512x512 px, CT image, Abdomen 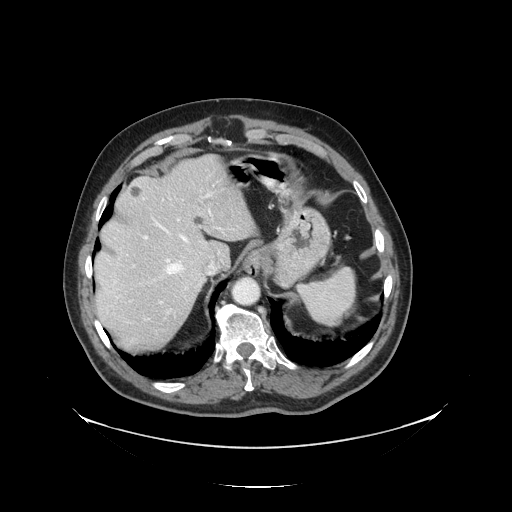 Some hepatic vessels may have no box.
Segmented structures:
• liver tumor: bbox=[130, 187, 140, 197]
• hepatic vessel: bbox=[160, 302, 162, 303]; bbox=[208, 207, 210, 213]; bbox=[181, 235, 188, 241]; bbox=[167, 259, 170, 262]; bbox=[205, 193, 212, 197]; bbox=[133, 265, 135, 266]; bbox=[217, 228, 224, 232]; bbox=[211, 218, 213, 220]; bbox=[199, 278, 204, 285]; bbox=[209, 263, 216, 274]; bbox=[144, 236, 147, 238]; bbox=[167, 311, 169, 313]